Slice 39 of 95. CT scan slice. Field of view 428 mm wide, 5.00 mm slice spacing.

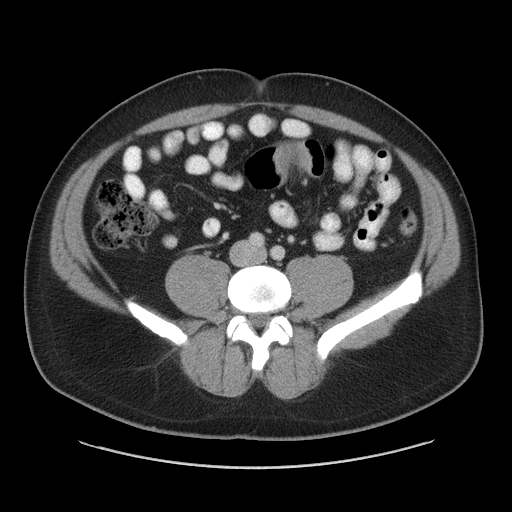 <segmentation>
  <colon_tumor>273, 140, 312, 185</colon_tumor>
</segmentation>